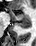

Hippocampus; MR image; 36x46
posterior_hippocampus:
  - <box>16,22,30,28</box>
anterior_hippocampus:
  - <box>9,9,30,21</box>